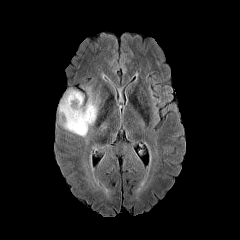
FLAIR MRI.
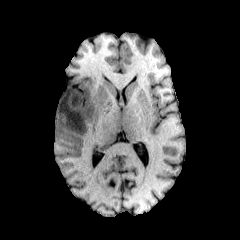
T1-weighted MRI.
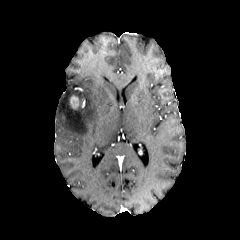
Post-contrast T1-weighted MR image.
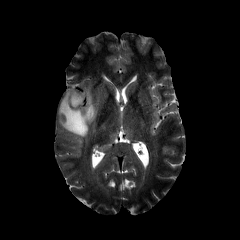
T2-weighted magnetic resonance.
edema:
  - 56, 86, 97, 138
enhancing_tumor:
  - 69, 94, 82, 109